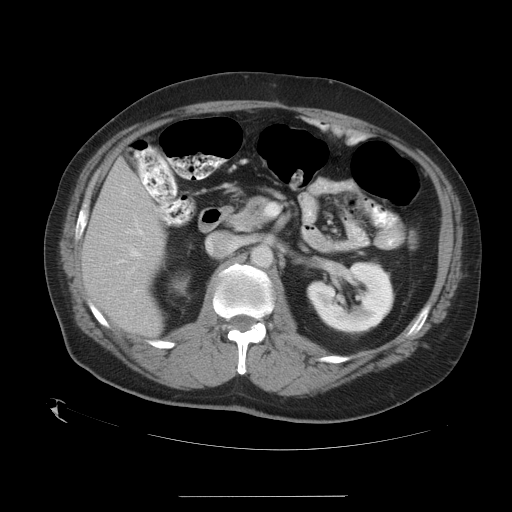 512x512 px, CT slice, Abdomen
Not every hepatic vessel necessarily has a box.
8 hepatic vessel regions are bounded by box=[137, 224, 140, 228]; box=[137, 234, 141, 234]; box=[127, 230, 136, 233]; box=[129, 248, 131, 249]; box=[136, 264, 138, 265]; box=[125, 255, 126, 256]; box=[144, 238, 146, 239]; box=[117, 259, 124, 263].